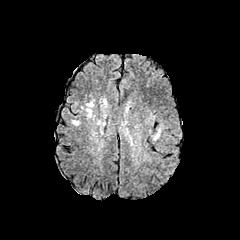
FLAIR magnetic resonance.
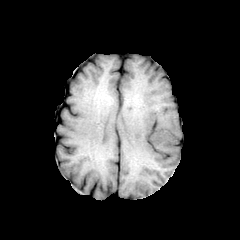
T1-weighted magnetic resonance of the same slice.
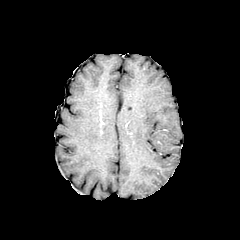
Post-contrast T1-weighted MR.
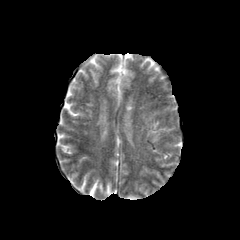
T2-weighted magnetic resonance.
Segmented structures:
• edema: 152:127:164:141